512x512 px; Abdomen; CT image

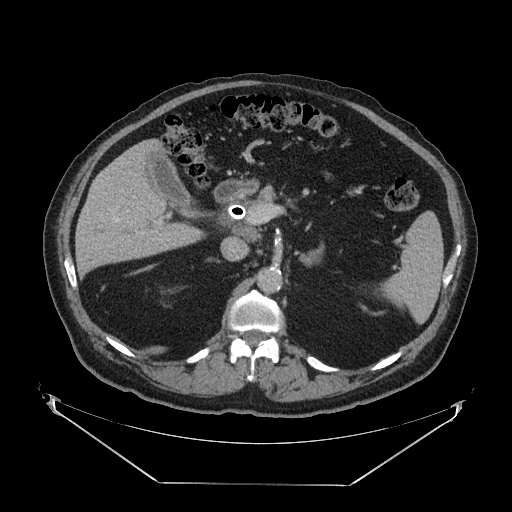
The pancreas is at [245, 188, 273, 209].